CT, Slice 187 of 299

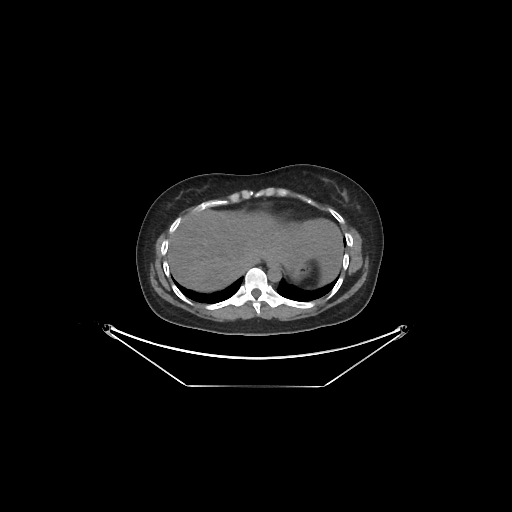
Liver — bbox=[167, 209, 343, 290].